CT image

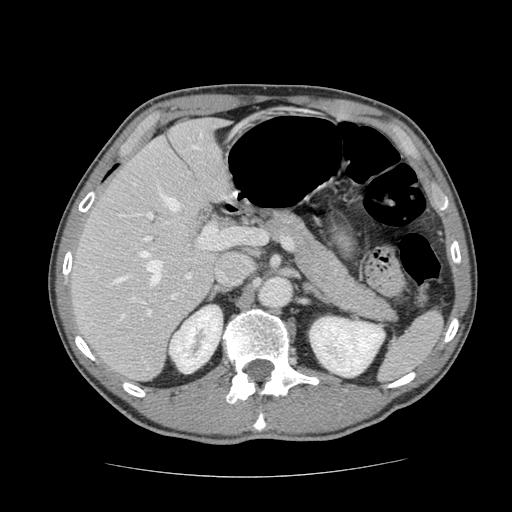 <segmentation>
  <pancreas>261:211:400:325</pancreas>
</segmentation>